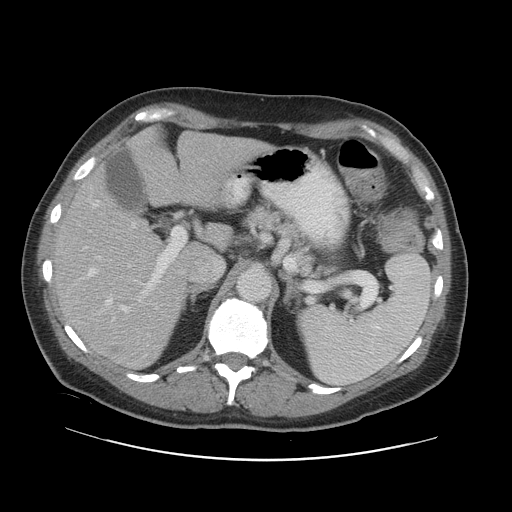

512x512; Computed tomography; Abdomen
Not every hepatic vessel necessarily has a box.
hepatic vessel: [155, 307, 157, 308], [119, 305, 128, 312], [141, 291, 147, 294], [138, 298, 141, 301], [170, 247, 177, 253], [144, 257, 173, 289], [132, 222, 135, 227]